Head. Slice index 104.
FLAIR magnetic resonance.
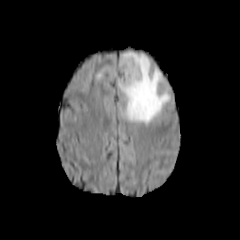
T1-weighted magnetic resonance.
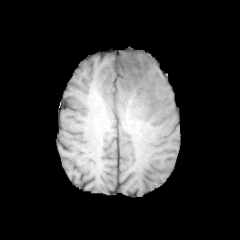
Post-contrast T1-weighted MR image.
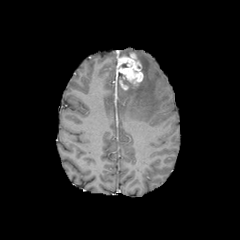
T2-weighted MR.
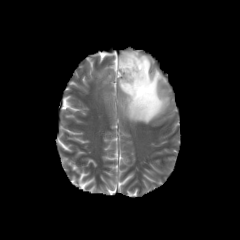
The edema appears at x1=119, y1=53, x2=169, y2=124. The enhancing tumor is at x1=116, y1=53, x2=143, y2=89. The non-enhancing tumor core is at x1=122, y1=80, x2=135, y2=89.